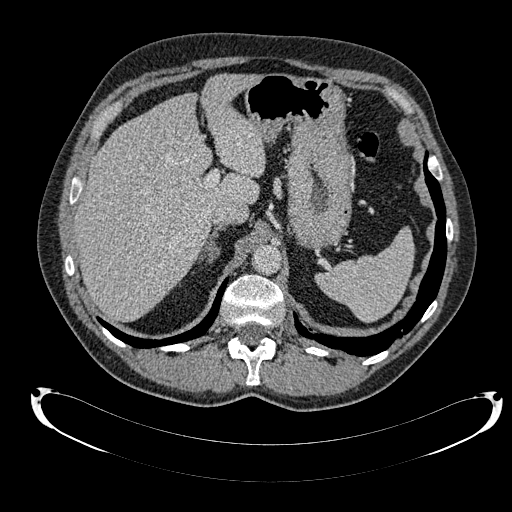 512x512 px | CT image

{
  "liver": [
    "75:74:264:321"
  ]
}